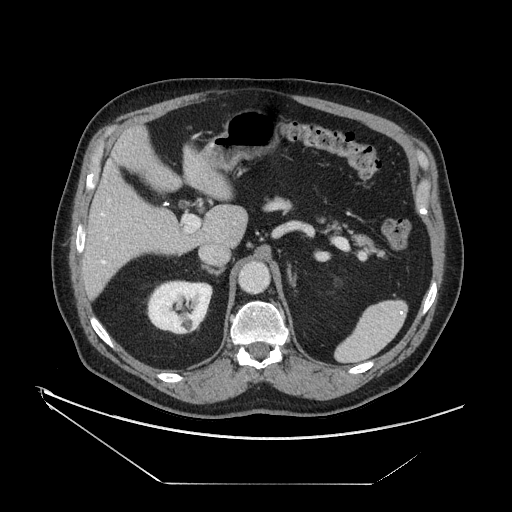
CT scan slice
Pancreas at (321, 218, 379, 254).